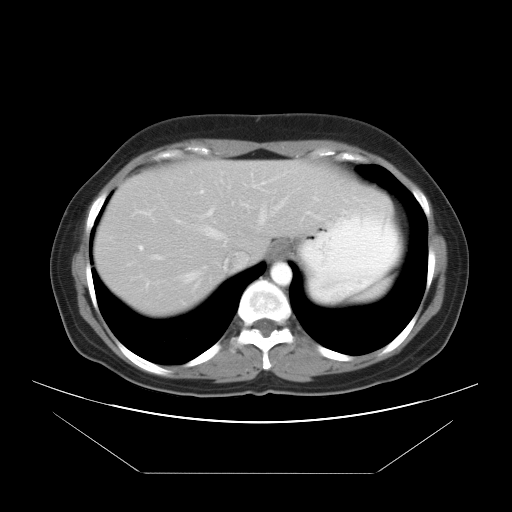

CT scan slice.

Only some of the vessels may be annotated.
{"hepatic_vessel": ["139 245 142 250", "208 229 218 235", "141 212 148 213", "275 201 283 209", "181 271 200 282", "260 210 265 222"]}